Brain. Slice 41 of 155. Field of view 240 mm wide, 1.00 mm slice spacing. 240x240 px.
FLAIR MRI.
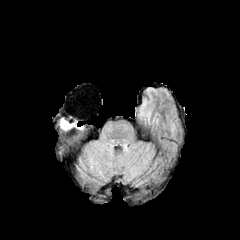
T1-weighted MR.
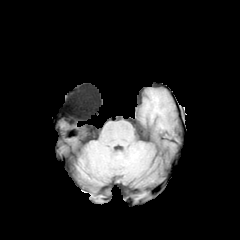
Post-contrast T1-weighted MR image.
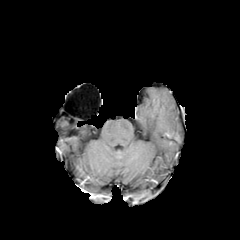
T2-weighted MR image.
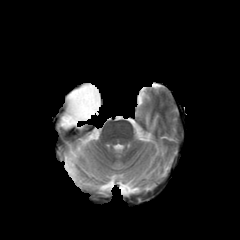
Edema: bounding box box(60, 118, 75, 129).